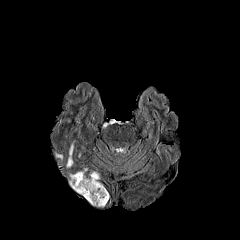
FLAIR MR.
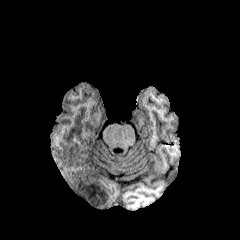
Same slice, T1-weighted magnetic resonance.
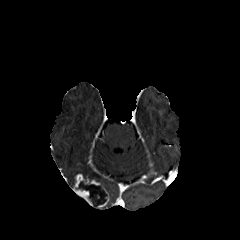
Same slice, post-contrast T1-weighted MR image.
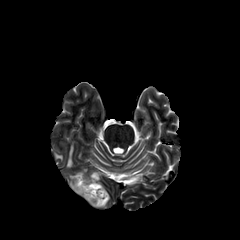
Same slice, T2-weighted magnetic resonance.
Head
Edema at 67, 141, 74, 167.
Enhancing tumor at 73, 173, 92, 206; 85, 178, 100, 185.
Non-enhancing tumor core at 75, 174, 107, 208; 69, 175, 76, 187.